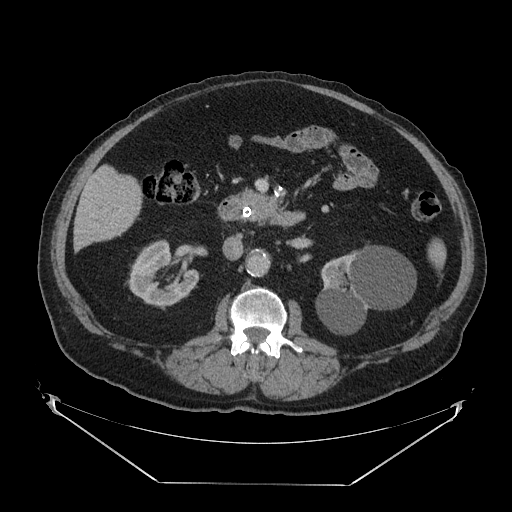

CT scan slice.

Pancreas = box=[241, 190, 276, 215].